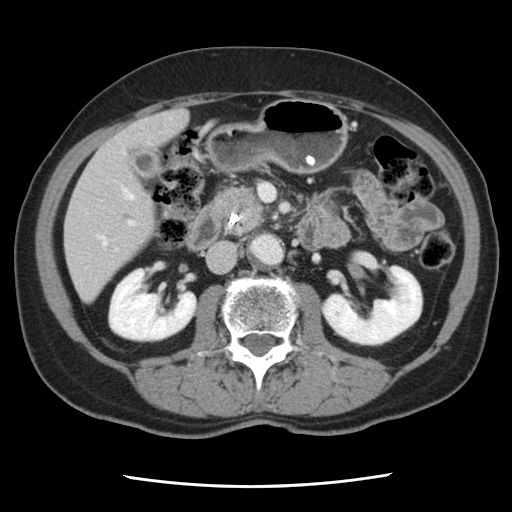 CT | Abdomen
The pancreatic tumor appears at [x1=213, y1=185, x2=266, y2=236].